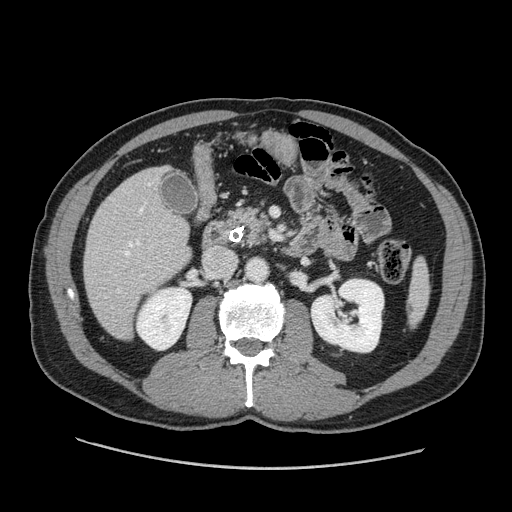

CT. The pancreas lies within 226 205 272 249.